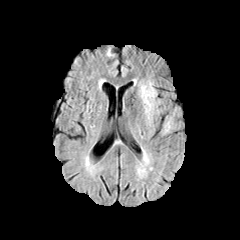
FLAIR MR image.
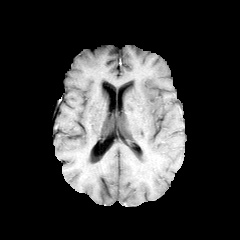
T1-weighted MRI.
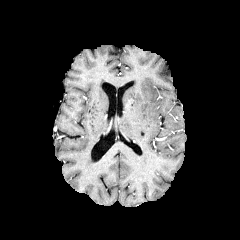
Same slice, post-contrast T1-weighted MRI.
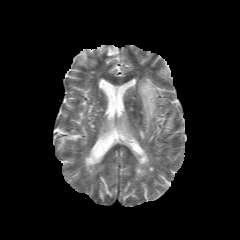
T2-weighted magnetic resonance.
240x240 px | Head
<segmentation>
  <edema>(x1=140, y1=80, x2=156, y2=124), (x1=164, y1=120, x2=171, y2=132)</edema>
</segmentation>